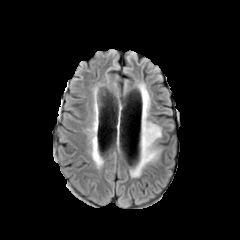
FLAIR MRI.
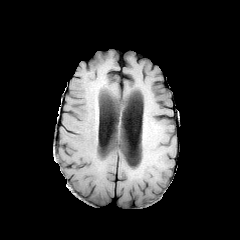
Same slice, T1-weighted MR image.
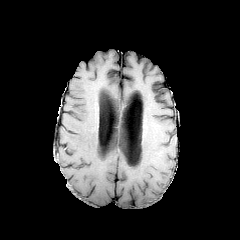
Post-contrast T1-weighted magnetic resonance.
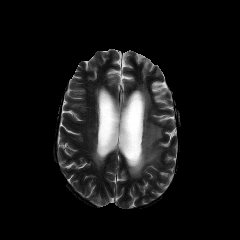
Same slice, T2-weighted magnetic resonance.
<segmentation>
  <edema>[x1=132, y1=85, x2=161, y2=177]</edema>
</segmentation>